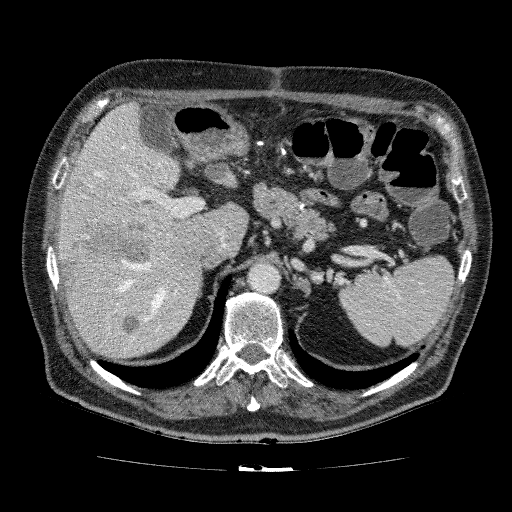 Computed tomography.
Focal liver lesion — 165:314:172:321, 119:313:143:338, 129:338:145:351, 207:163:230:181, 58:213:152:296, 69:174:85:190.
Liver — 56:101:248:358, 217:169:238:188.